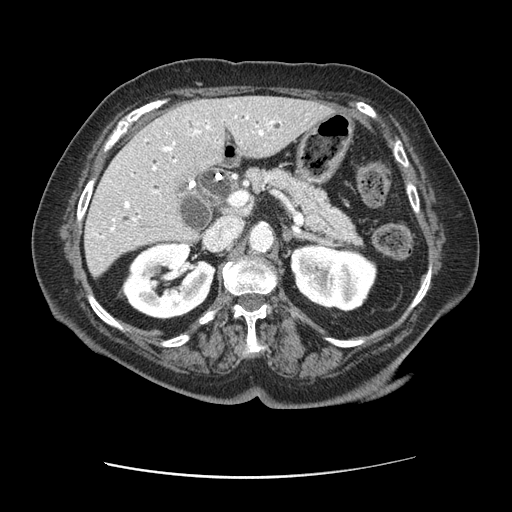
CT scan slice | Image size 512x512
<segmentation>
  <pancreas>257, 167, 365, 250</pancreas>
</segmentation>